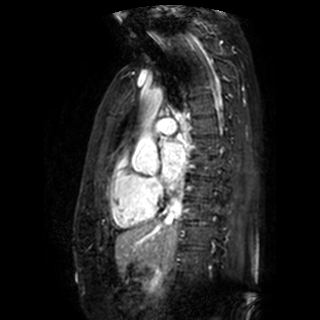

Image size 320x320; MRI slice
Left atrium: bounding box (left=161, top=141, right=187, bottom=180).